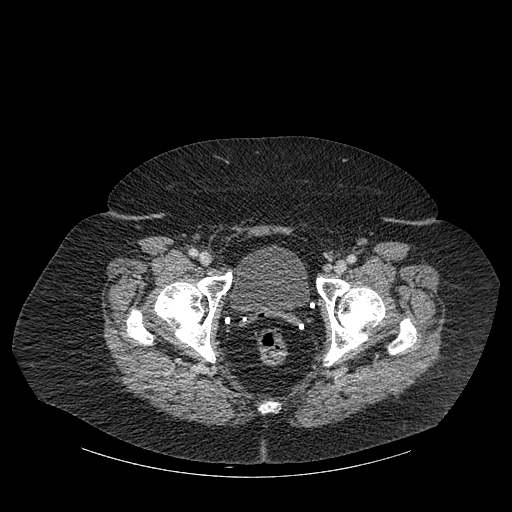

512x512 | Pelvis | Computed tomography
Bone at box(316, 277, 385, 366); box(259, 402, 277, 412); box(388, 319, 416, 354); box(154, 272, 232, 362); box(127, 310, 152, 344).
Urinary bladder at box(231, 244, 310, 322).